CT scan slice | Slice 563 of 565 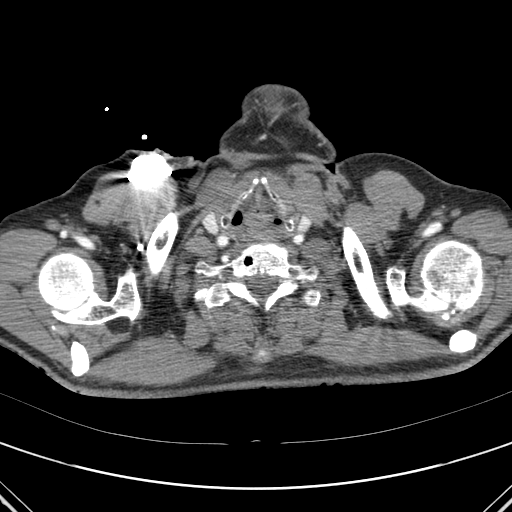

9 bone regions are bounded by x1=423 y1=223 x2=440 y2=236, x1=342 y1=226 x2=390 y2=318, x1=38 y1=253 x2=140 y2=324, x1=194 y1=280 x2=258 y2=307, x1=386 y1=241 x2=482 y2=311, x1=146 y1=212 x2=177 y2=275, x1=449 y1=330 x2=476 y2=352, x1=71 y1=342 x2=89 y2=376, x1=197 y1=243 x2=320 y2=310.